Field of view 363 mm wide, 5.00 mm slice spacing. CT slice. Slice 18 of 47. 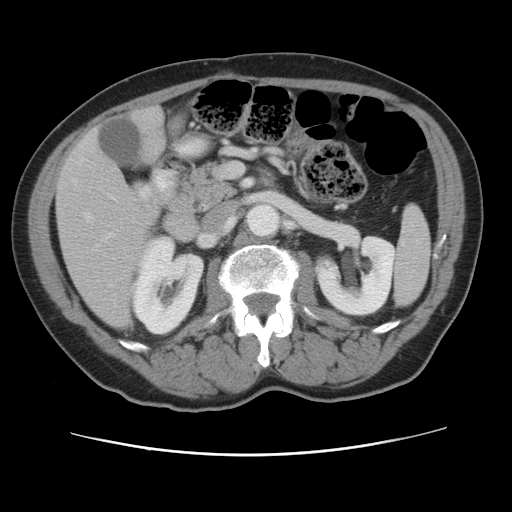
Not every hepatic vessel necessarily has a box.
Hepatic vessel — 113, 294, 115, 306; 115, 322, 121, 323.